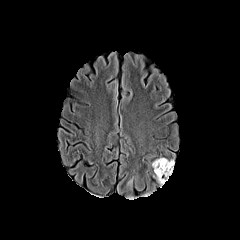
FLAIR MRI.
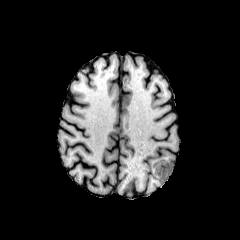
Same slice, T1-weighted MR image.
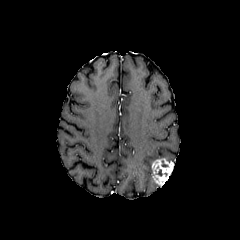
Same slice, post-contrast T1-weighted MR.
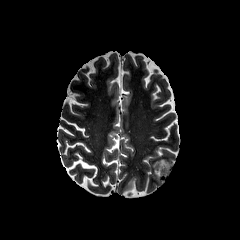
T2-weighted MRI of the same slice.
Brain
edema: [126, 177, 132, 190] | enhancing tumor: [151, 157, 174, 187]